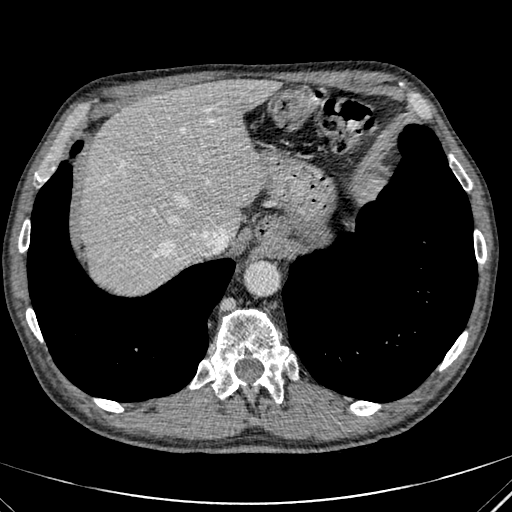

CT image; 512x512
liver: [82, 79, 279, 294]